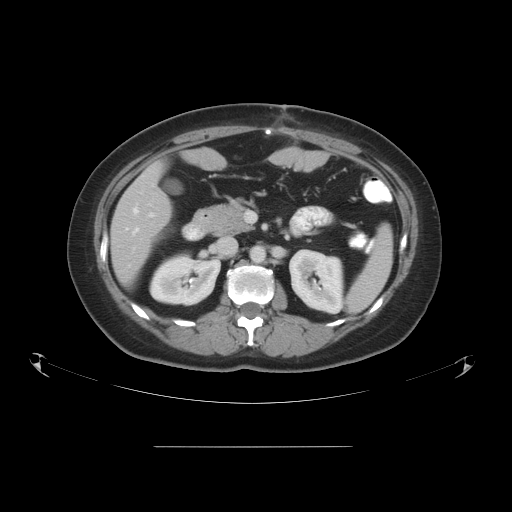 Abdomen; CT
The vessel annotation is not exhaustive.
6 hepatic vessel regions appear at <box>133,205,138,213</box>, <box>133,246,135,250</box>, <box>129,264,130,265</box>, <box>133,228,138,233</box>, <box>149,212,154,216</box>, <box>148,204,151,204</box>.